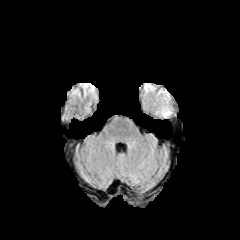
FLAIR MR.
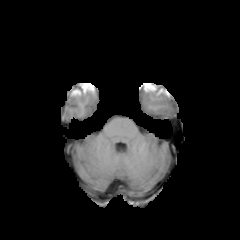
T1-weighted magnetic resonance.
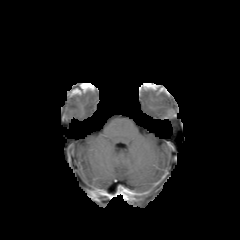
Same slice, post-contrast T1-weighted MR image.
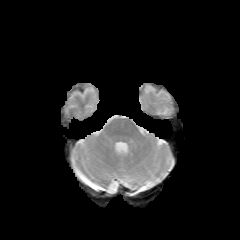
Same slice, T2-weighted MR image.
edema: bbox(154, 90, 172, 117)